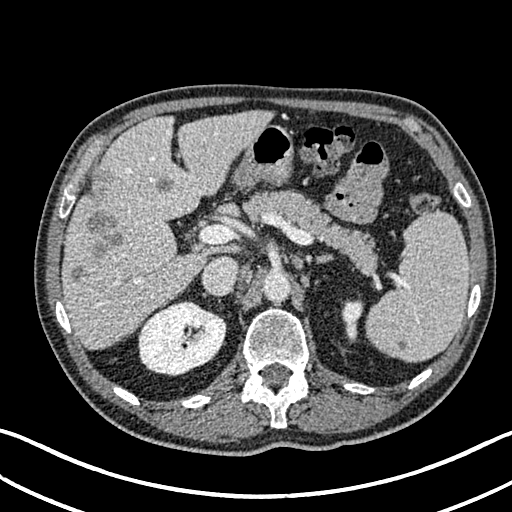 CT slice. Abdomen.

Liver: [x1=63, y1=110, x2=271, y2=347].
Kidney: [x1=343, y1=302, x2=361, y2=337], [x1=139, y1=302, x2=225, y2=374].
Liver lesion: [x1=88, y1=211, x2=123, y2=259], [x1=86, y1=172, x2=112, y2=198], [x1=156, y1=178, x2=170, y2=193], [x1=71, y1=268, x2=86, y2=282].